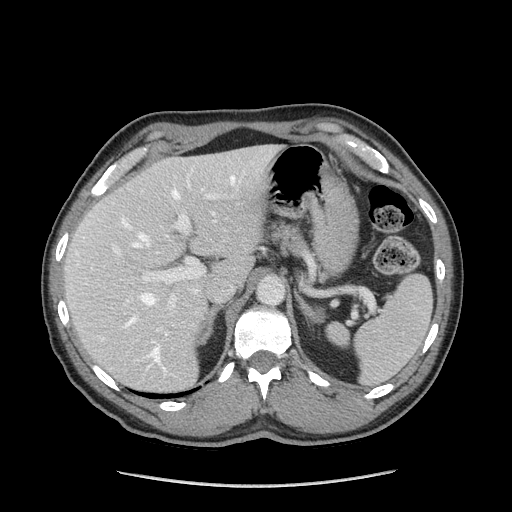 CT image, 512x512

Annotated regions:
* pancreas: box(265, 218, 305, 251)